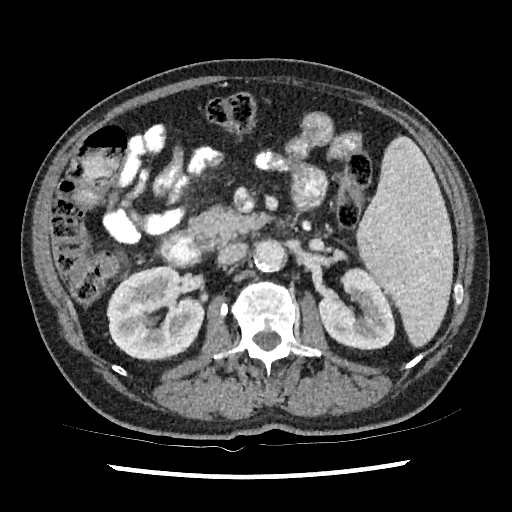

Abdomen; CT slice
Annotated regions:
* kidney: box=[107, 266, 203, 358]; box=[319, 269, 394, 348]